Lower abdomen | 512x512 | CT scan slice 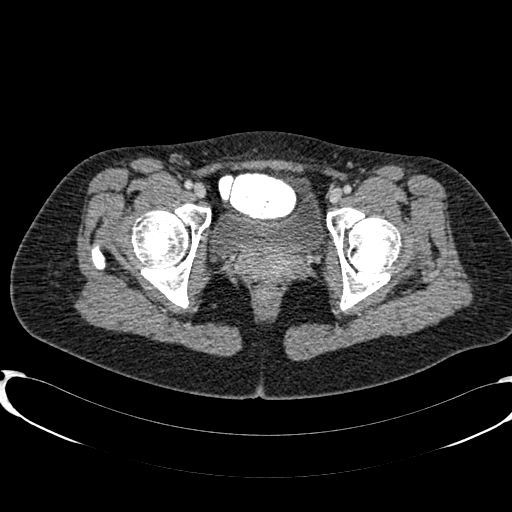

Annotated regions:
• urinary bladder: bbox=[218, 192, 322, 255]